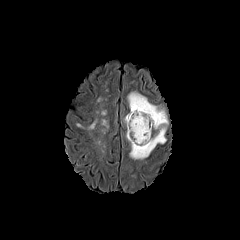
FLAIR magnetic resonance.
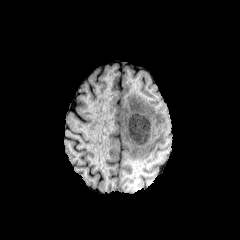
T1-weighted MR image of the same slice.
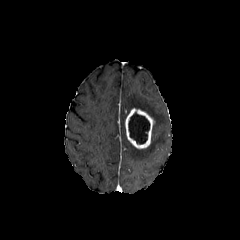
Same slice, post-contrast T1-weighted MR image.
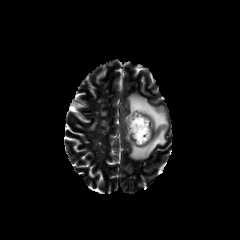
T2-weighted MR of the same slice.
Brain.
<segmentation>
  <enhancing_tumor>125 107 153 149</enhancing_tumor>
  <non-enhancing_tumor_core>128 112 149 144</non-enhancing_tumor_core>
  <edema>128 93 167 160</edema>
</segmentation>